FLAIR magnetic resonance.
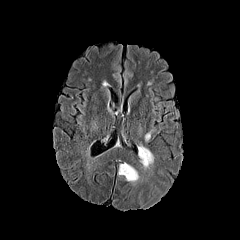
T1-weighted MR image.
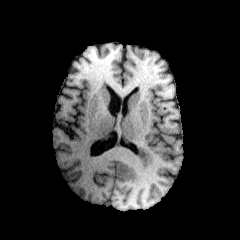
Post-contrast T1-weighted magnetic resonance.
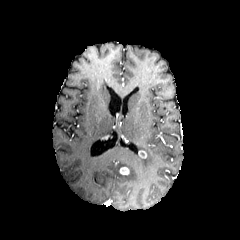
T2-weighted MRI.
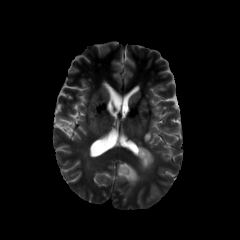
Enhancing tumor: (x1=138, y1=150, x2=147, y2=158), (x1=119, y1=167, x2=129, y2=175).
Edema: (x1=137, y1=145, x2=153, y2=169), (x1=144, y1=129, x2=155, y2=142), (x1=119, y1=163, x2=139, y2=183).